Slice 43 of 155; Head
FLAIR MR image.
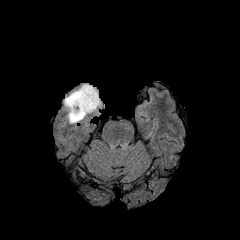
T1-weighted MRI.
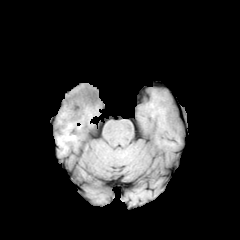
Post-contrast T1-weighted magnetic resonance.
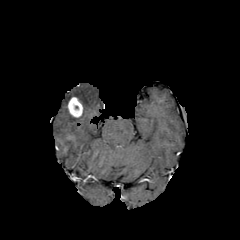
T2-weighted MR.
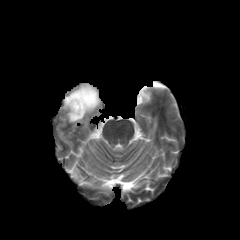
edema:
  - <box>63,83,101,123</box>
enhancing_tumor:
  - <box>67,96,82,118</box>